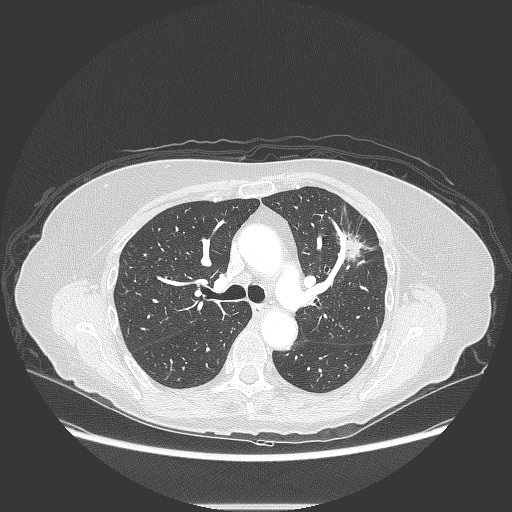

Thorax; CT slice

Lung tumor at <box>335,224,366,261</box>.